Field of view 372x372 mm, CT

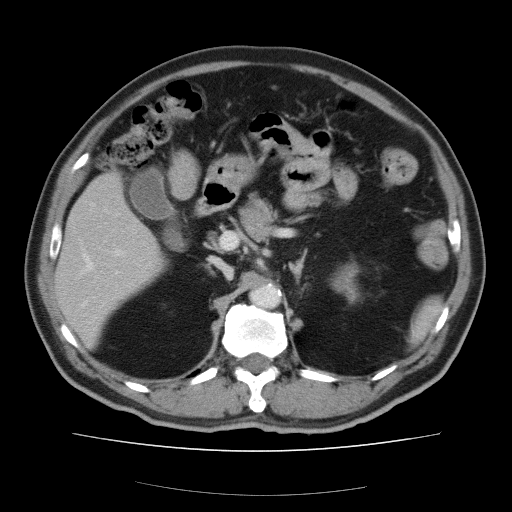 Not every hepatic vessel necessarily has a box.
{"hepatic_vessel": ["81:270:84:273", "83:253:91:269", "82:303:84:304", "115:251:118:253"], "liver_tumor": ["176:161:195:193"]}